FLAIR MRI.
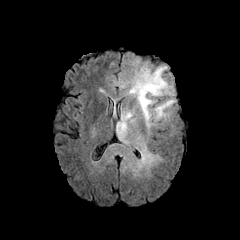
T1-weighted magnetic resonance.
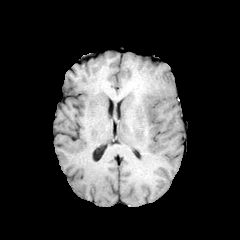
Post-contrast T1-weighted magnetic resonance.
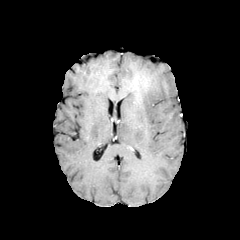
T2-weighted MR image.
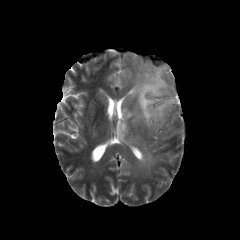
Image size 240x240
2 edema regions appear at 117, 110, 134, 139; 130, 65, 175, 127. The non-enhancing tumor core is at 130, 72, 155, 103.